Slice 88 of 99 | Liver | Computed tomography 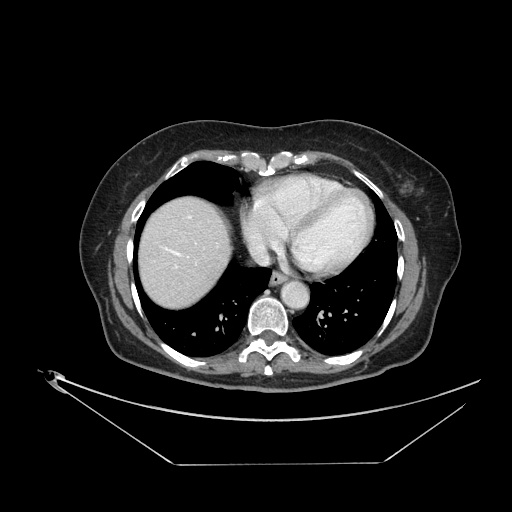 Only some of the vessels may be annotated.
3 hepatic vessel regions are located at x1=252 y1=246 x2=268 y2=264, x1=164 y1=248 x2=181 y2=255, x1=188 y1=216 x2=190 y2=218.